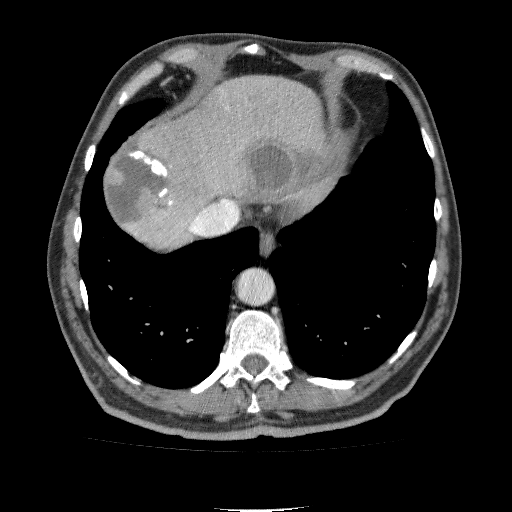 CT slice | 512x512 px

Liver — 123 75 337 250.
Hepatic lesion — 236 138 320 201, 104 144 179 228.